Slice index 29 | Field of view 240 mm wide, 1.00 mm slice spacing
FLAIR magnetic resonance.
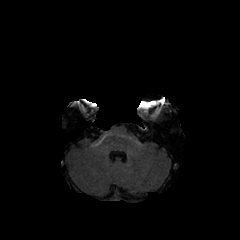
T1-weighted MR.
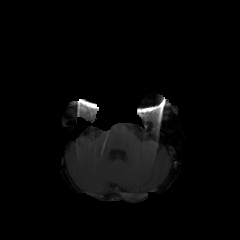
Post-contrast T1-weighted MRI.
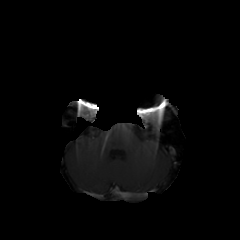
T2-weighted MR.
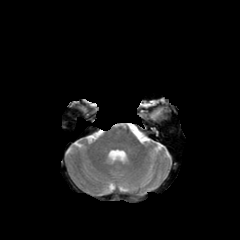
<segmentation>
  <non-enhancing_tumor_core>(left=141, top=103, right=163, bottom=115)</non-enhancing_tumor_core>
</segmentation>